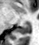

39x45 px, MRI

* posterior hippocampus: box(19, 22, 29, 34)